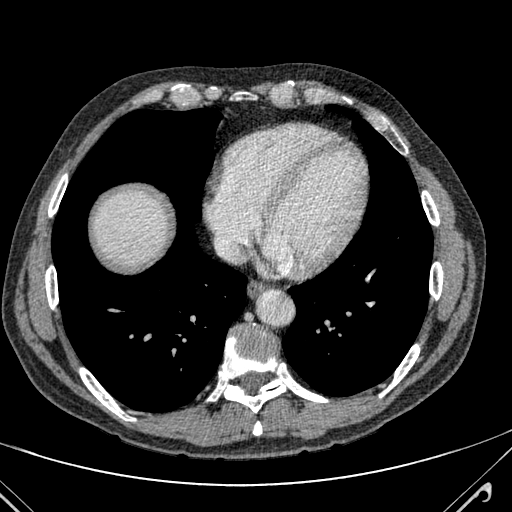
Abdomen; CT slice

{"liver": ["98 196 164 262"]}